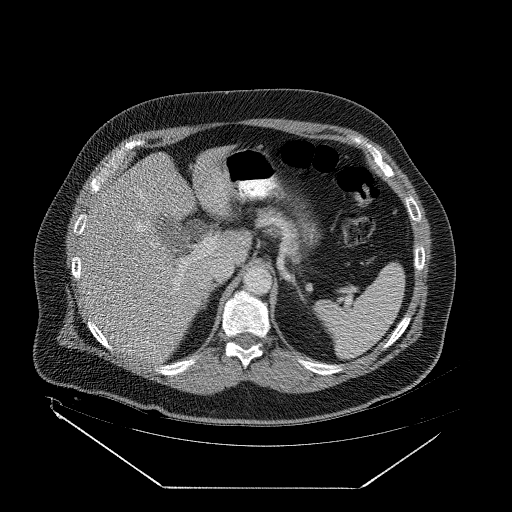
CT slice
Pancreas: bounding box x1=253, y1=207, x2=304, y2=260.